Field of view 400x400 mm | CT slice | Slice 421/836

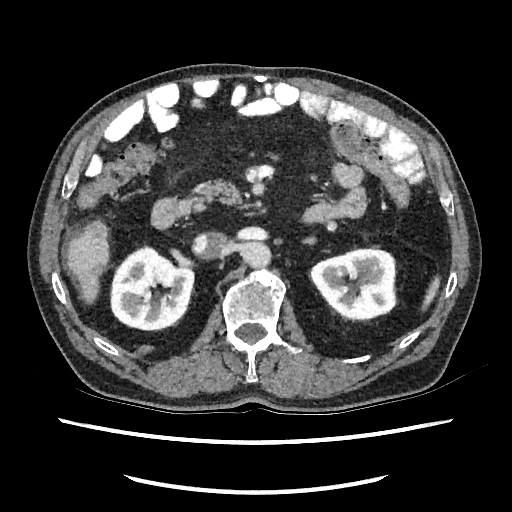 focal_liver_lesion:
  - l=93, t=264, r=103, b=274
  - l=93, t=224, r=102, b=237
kidney:
  - l=110, t=246, r=194, b=330
  - l=310, t=248, r=395, b=320
liver:
  - l=68, t=222, r=108, b=302